Image size 512x512, CT, Slice 69 of 141, Abdomen
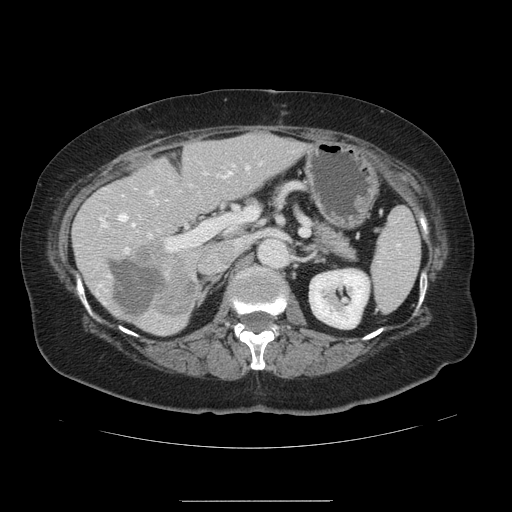
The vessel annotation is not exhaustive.
Segmented structures:
- hepatic vessel: [x1=221, y1=205, x2=222, y2=206], [x1=231, y1=163, x2=233, y2=166], [x1=118, y1=213, x2=126, y2=219], [x1=245, y1=166, x2=248, y2=168], [x1=99, y1=217, x2=106, y2=226], [x1=218, y1=171, x2=230, y2=177], [x1=166, y1=213, x2=230, y2=250], [x1=148, y1=190, x2=152, y2=193], [x1=124, y1=248, x2=128, y2=252], [x1=203, y1=172, x2=206, y2=173], [x1=148, y1=233, x2=151, y2=237], [x1=132, y1=223, x2=134, y2=225]
- liver tumor: [x1=109, y1=243, x2=193, y2=315]